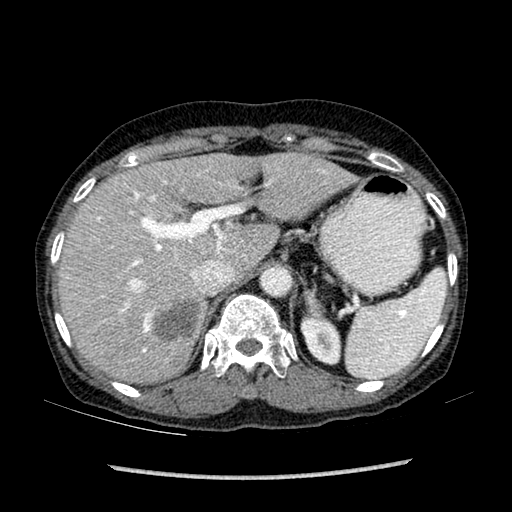 CT.

Segmented structures:
- liver: x1=58 y1=153 x2=358 y2=383
- focal liver lesion: x1=153 y1=298 x2=204 y2=339
- kidney: x1=302 y1=319 x2=339 y2=362